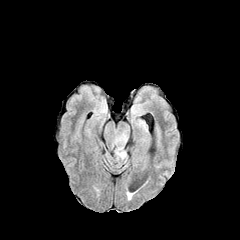
FLAIR MR.
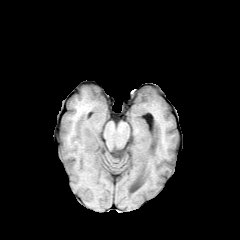
T1-weighted MR image.
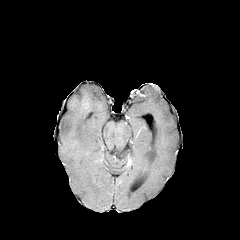
Post-contrast T1-weighted magnetic resonance.
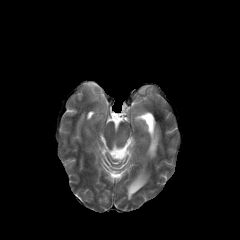
T2-weighted MR.
Brain
- edema: 112,134,128,163